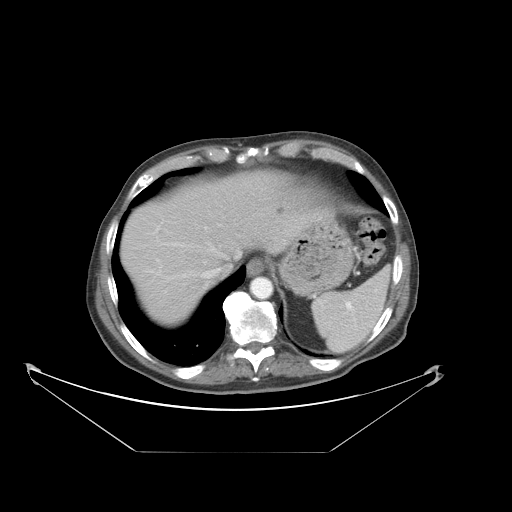

Abdomen, CT
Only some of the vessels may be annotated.
Segmented structures:
* hepatic vessel: region(162, 243, 184, 246); region(203, 268, 221, 288); region(182, 275, 186, 277); region(153, 226, 160, 234); region(236, 251, 241, 258); region(157, 260, 158, 261); region(230, 265, 231, 267); region(204, 242, 228, 259)